Slice index 71, 240x240 px
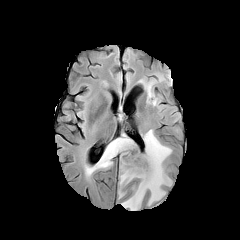
FLAIR MRI.
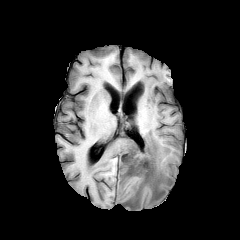
T1-weighted magnetic resonance.
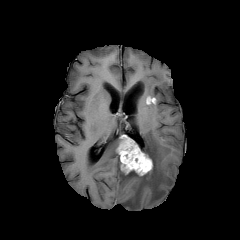
Post-contrast T1-weighted MR.
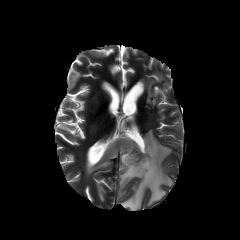
T2-weighted MR.
3 edema regions are located at rect(146, 81, 156, 104); rect(86, 137, 119, 173); rect(119, 129, 171, 210). The enhancing tumor lies within rect(117, 135, 152, 175). 2 non-enhancing tumor core regions are bounded by rect(125, 170, 139, 176); rect(140, 152, 154, 182).